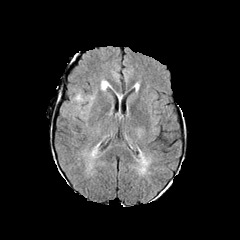
FLAIR MRI.
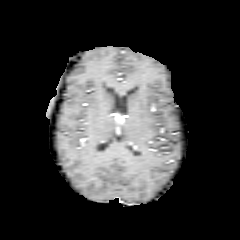
T1-weighted MRI of the same slice.
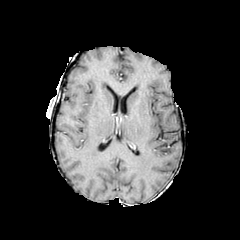
Post-contrast T1-weighted MRI.
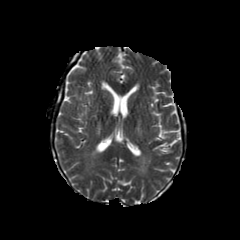
Same slice, T2-weighted magnetic resonance.
Brain
Edema: {"x1": 90, "y1": 146, "x2": 98, "y2": 157}.